Hippocampus | MR image

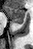
The posterior hippocampus appears at box(13, 22, 22, 23). The anterior hippocampus is at box(5, 6, 24, 21).